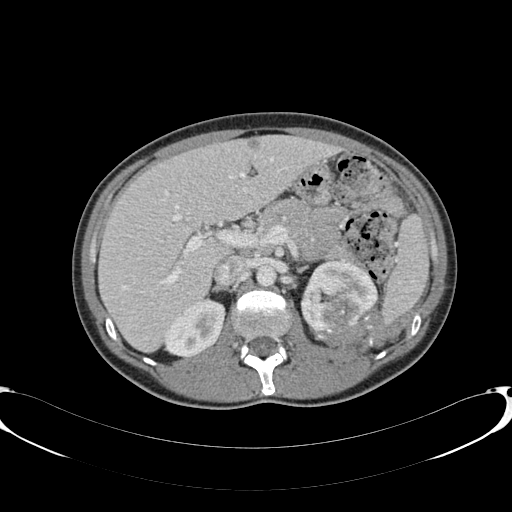
Computed tomography
The liver lies within 98:136:343:351. 2 kidney regions are bounded by 165:301:223:356, 302:260:376:344. The hepatic lesion lies within 247:138:260:147.